Brain
FLAIR magnetic resonance.
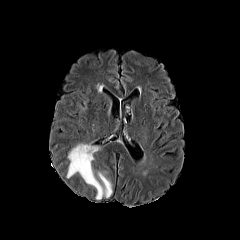
T1-weighted magnetic resonance.
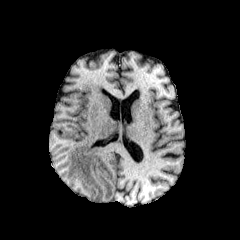
Post-contrast T1-weighted MRI.
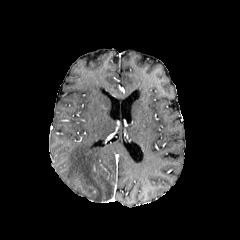
T2-weighted MR.
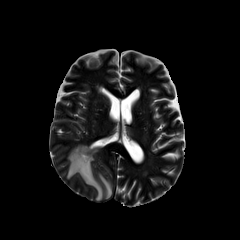
The edema is bounded by rect(67, 143, 111, 199).